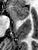 38x50 px, Hippocampus, MRI

* anterior hippocampus: left=9, top=6, right=28, bottom=20